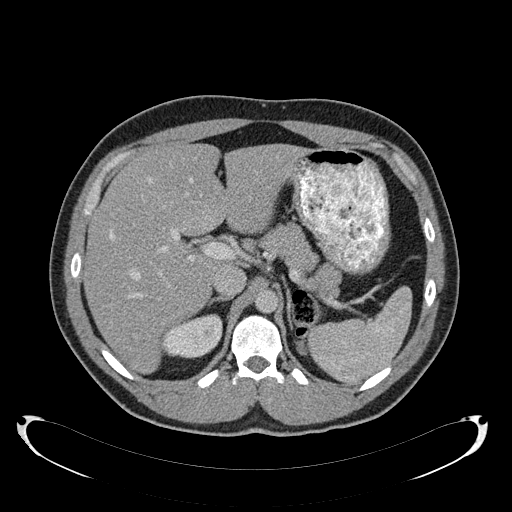

CT scan slice
{"liver": ["bbox=[83, 145, 306, 372]", "bbox=[244, 239, 254, 250]"], "kidney": ["bbox=[166, 315, 221, 357]"]}